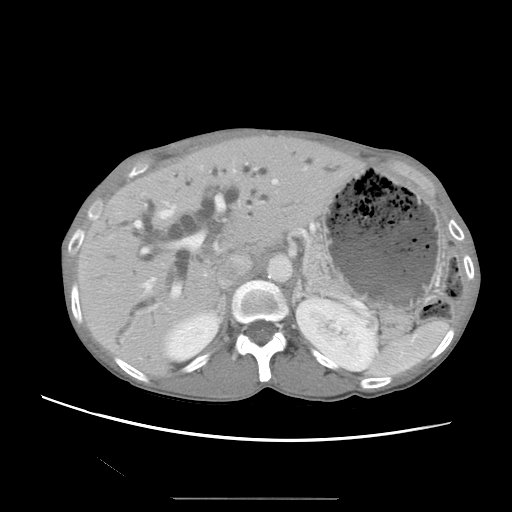

CT. Image size 512x512.

Annotated regions:
• pancreas: rect(306, 238, 343, 296); rect(385, 315, 408, 339)